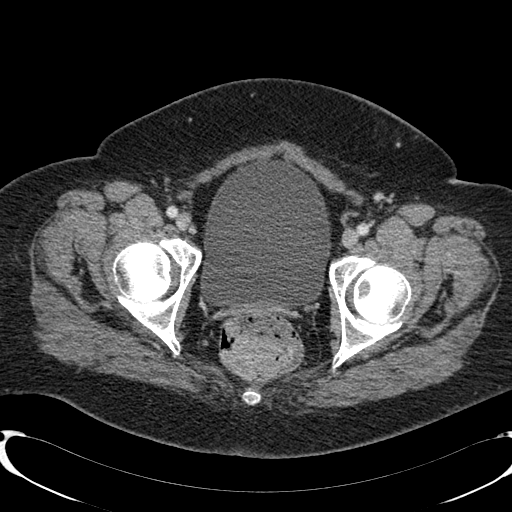
Lower abdomen. CT scan slice.

Annotated regions:
* urinary bladder: [200, 155, 330, 307]